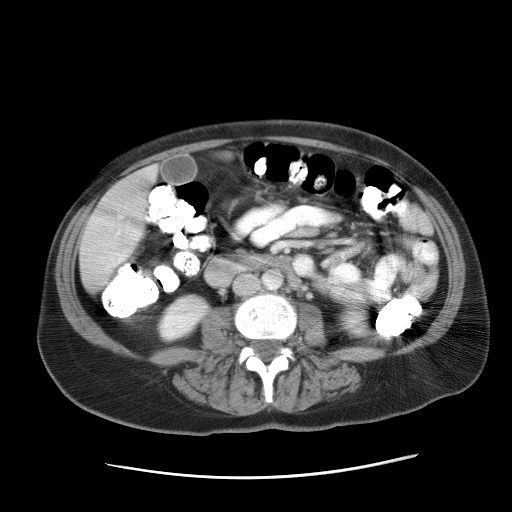 Abdomen, CT image
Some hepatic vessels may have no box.
4 hepatic vessel regions are bounded by 112 255 122 264, 125 250 129 252, 129 229 139 239, 106 266 110 270.